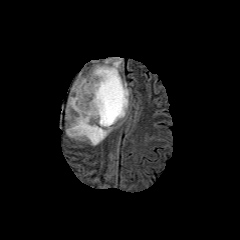
FLAIR MR.
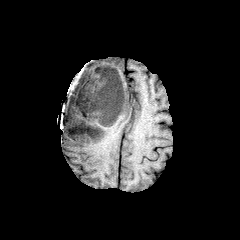
T1-weighted MRI.
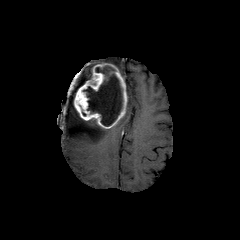
Post-contrast T1-weighted MR.
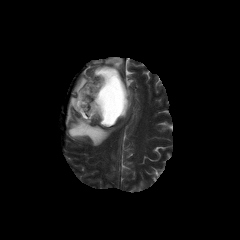
Same slice, T2-weighted MRI.
240x240 px, Brain
<segmentation>
  <enhancing_tumor>[73, 62, 127, 129]</enhancing_tumor>
  <edema>[65, 65, 113, 146], [123, 81, 133, 119], [102, 57, 123, 72]</edema>
  <non-enhancing_tumor_core>[84, 74, 122, 126]</non-enhancing_tumor_core>
</segmentation>